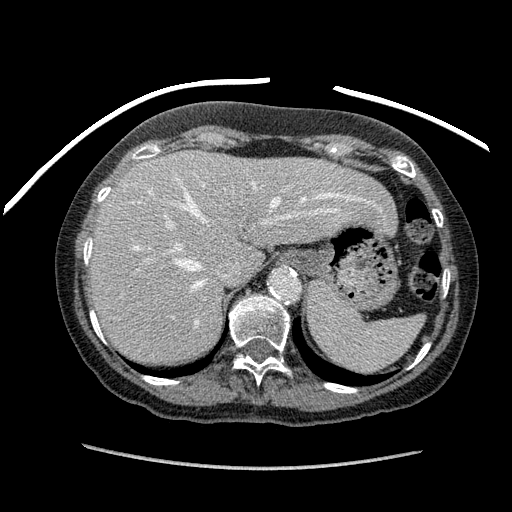 CT scan slice
Liver: bbox=[91, 151, 395, 364].